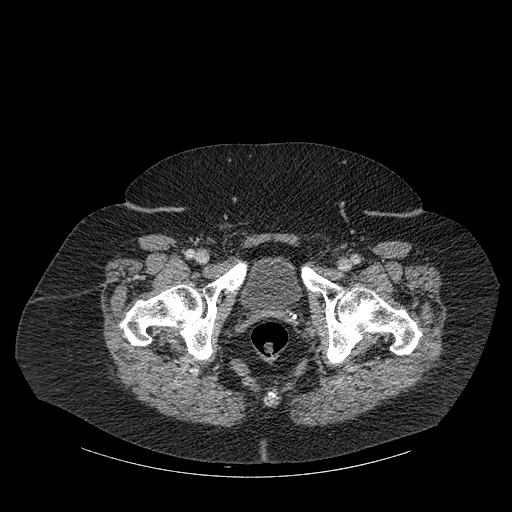
Image size 512x512; Computed tomography; Pelvis
The urinary bladder appears at 239,256,302,321. 2 bone regions appear at 301,267,421,363; 120,263,246,359.